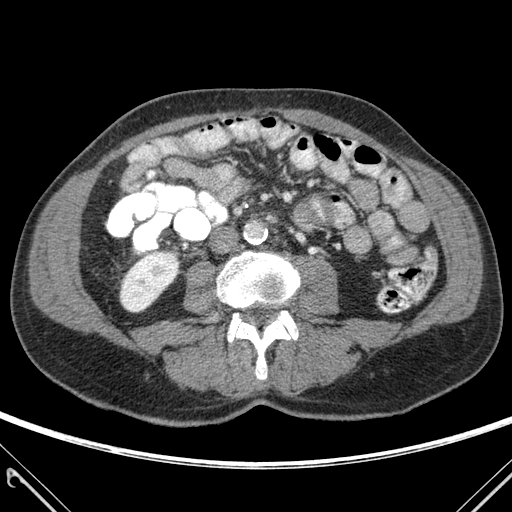

Image size 512x512, CT

bone: 228 311 297 379, 217 252 299 307 | kidney: 121 252 177 311